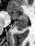

MR | Medial temporal lobe
The posterior hippocampus is bounded by rect(13, 21, 28, 30). The anterior hippocampus is bounded by rect(10, 11, 28, 20).